CT scan slice. Slice 78/174. 512x512.
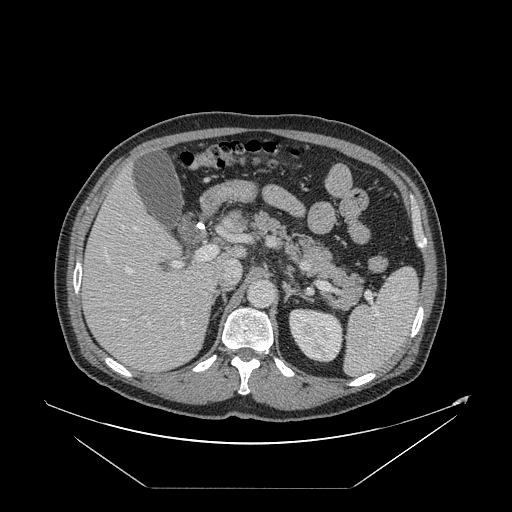 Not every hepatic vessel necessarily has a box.
<segmentation>
  <hepatic_vessel>196,246,216,260; 142,317,145,318; 224,260,239,283; 126,268,131,273; 105,250,108,262; 122,319,125,326; 204,293,205,294; 134,227,136,230; 172,261,181,266; 210,287,213,291</hepatic_vessel>
</segmentation>